CT slice. Slice 35/44. 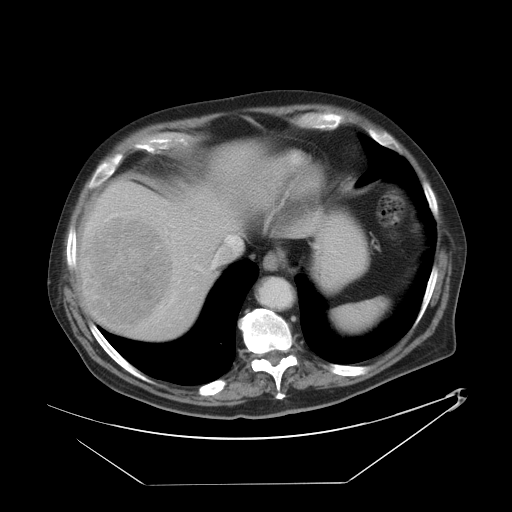 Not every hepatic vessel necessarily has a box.
2 hepatic vessel regions are located at <bbox>226, 236, 240, 247</bbox>, <bbox>212, 255, 217, 266</bbox>. The liver tumor is bounded by <bbox>83, 216, 174, 328</bbox>.